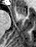

MR. Image size 36x47.

<segmentation>
  <anterior_hippocampus>x1=17 y1=6 x2=26 y2=15</anterior_hippocampus>
</segmentation>